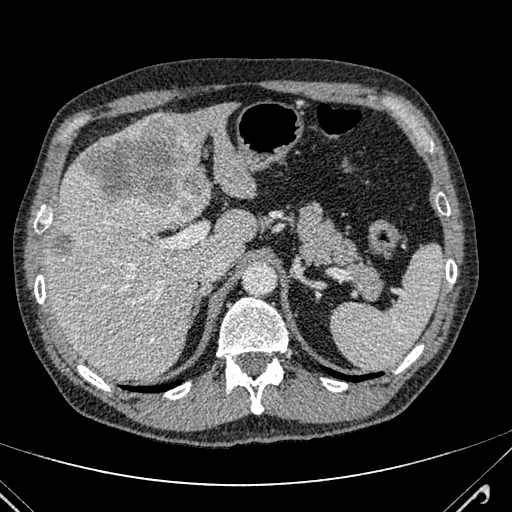
CT slice

2 hepatic lesion regions are bounded by region(81, 117, 207, 211); region(50, 234, 74, 256). 3 liver regions are bounded by region(47, 155, 255, 378); region(157, 103, 255, 196); region(96, 122, 144, 144).